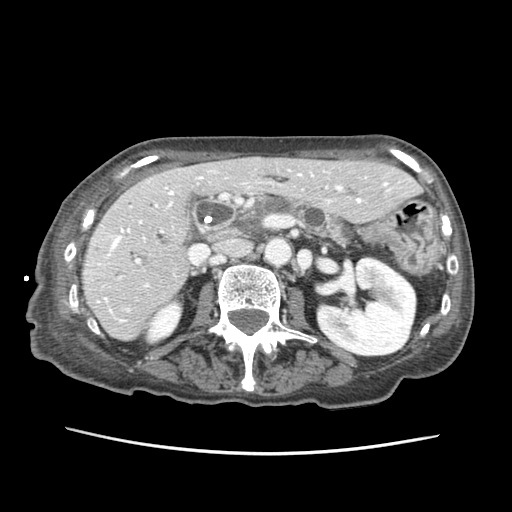 CT slice
Pancreas: bounding box region(245, 197, 351, 246).